Slice index 43, CT image, 512x512 px, Abdomen 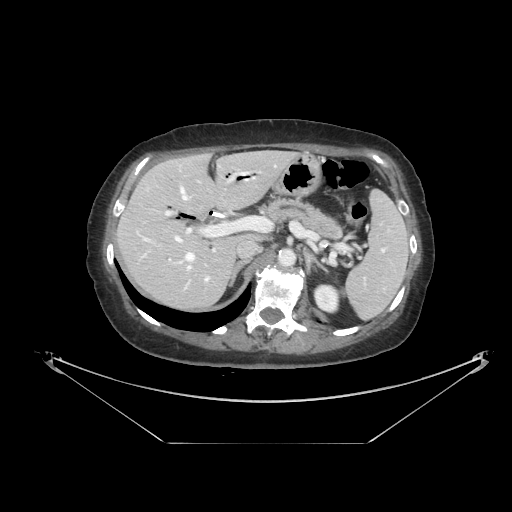

The pancreas is at [264,199,342,239].